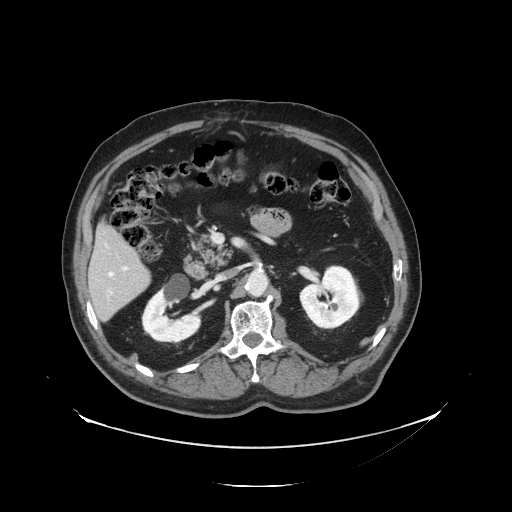
Computed tomography. Liver.
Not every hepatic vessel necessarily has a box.
Hepatic vessel: region(123, 267, 127, 270); region(109, 272, 113, 276); region(106, 244, 107, 246); region(107, 290, 112, 297).